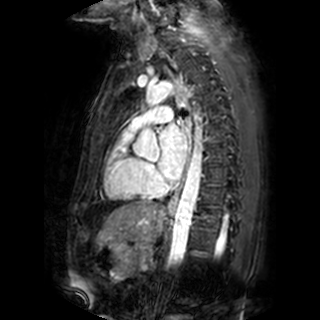
MRI. The left atrium is at {"x1": 158, "y1": 124, "x2": 186, "y2": 180}.